CT scan slice | Field of view 434x434 mm | 512x512 px

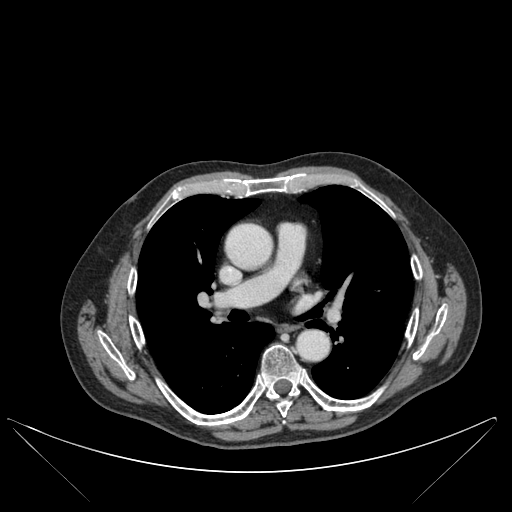
lung:
  - 298:185:412:399
  - 136:195:274:414
bone:
  - 170:191:178:198
  - 156:345:383:425
  - 129:316:144:347
  - 98:331:134:379
  - 411:255:421:278
  - 127:268:136:293
  - 406:309:418:344
  - 231:175:297:195
  - 413:305:447:359
  - 356:183:388:211